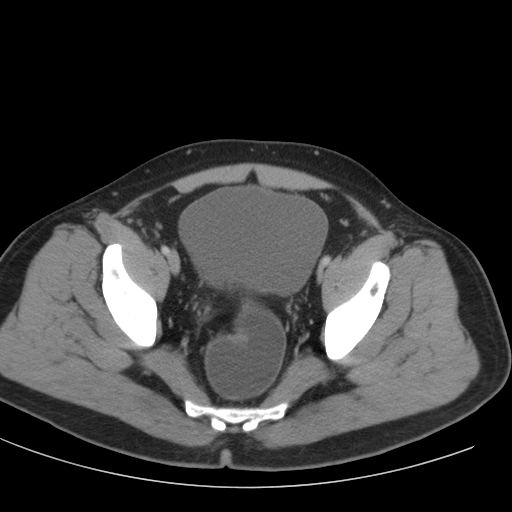
CT image.
Urinary bladder — 182:185:327:299.